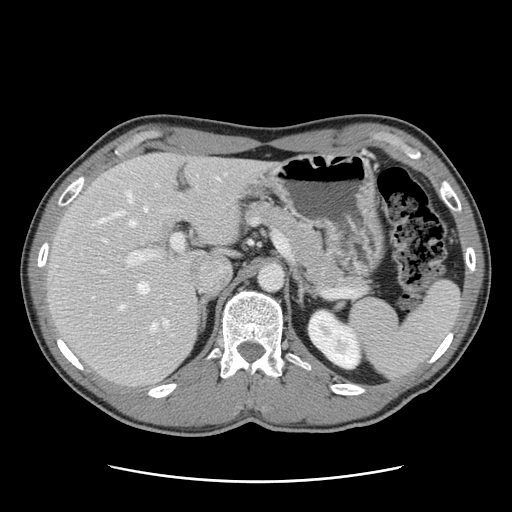
Liver, CT image
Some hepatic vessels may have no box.
<segmentation>
  <hepatic_vessel>x1=144 y1=207 x2=146 y2=210, x1=126 y1=190 x2=132 y2=202, x1=118 y1=305 x2=124 y2=308, x1=112 y1=210 x2=123 y2=216, x1=128 y1=220 x2=135 y2=226, x1=163 y1=319 x2=168 y2=326, x1=92 y1=296 x2=94 y2=298, x1=127 y1=250 x2=154 y2=263, x1=216 y1=177 x2=218 y2=179, x1=102 y1=239 x2=105 y2=241, x1=155 y1=184 x2=157 y2=185, x1=137 y1=283 x2=148 y2=293, x1=171 y1=234 x2=183 y2=250, x1=98 y1=217 x2=110 y2=222, x1=150 y1=323 x2=156 y2=330</hepatic_vessel>
</segmentation>